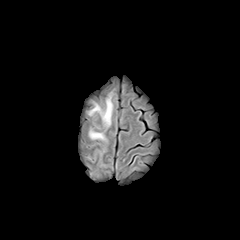
FLAIR magnetic resonance.
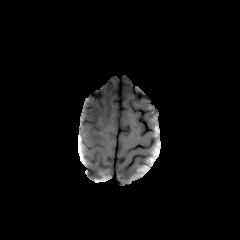
T1-weighted MR image of the same slice.
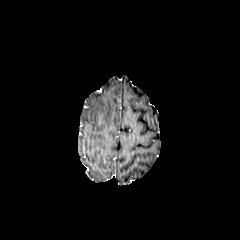
Post-contrast T1-weighted magnetic resonance of the same slice.
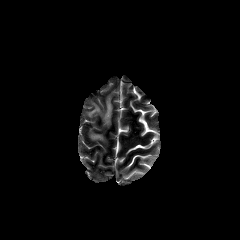
T2-weighted MR image.
Brain.
Edema: [x1=102, y1=99, x2=112, y2=125], [x1=90, y1=105, x2=99, y2=113], [x1=90, y1=132, x2=103, y2=139].